FLAIR magnetic resonance.
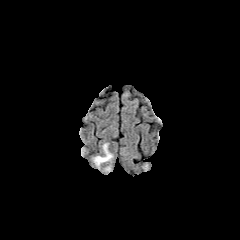
T1-weighted MR.
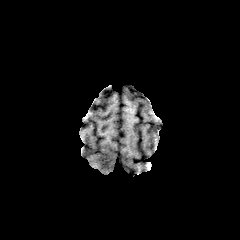
Post-contrast T1-weighted MRI.
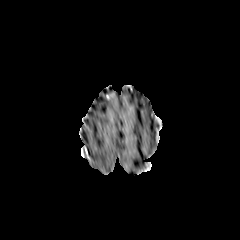
T2-weighted MR image.
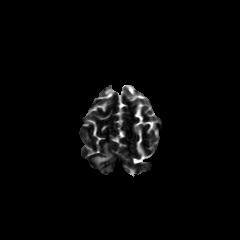
Head
Edema — 94:144:111:164.